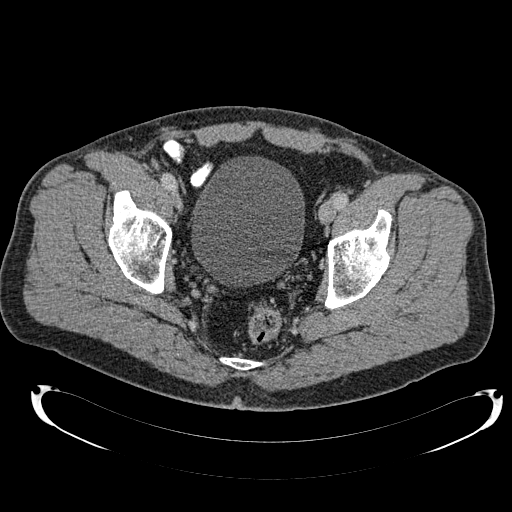

CT image
urinary_bladder:
  - (191,156,304,285)